Slice 330 of 751. CT image.
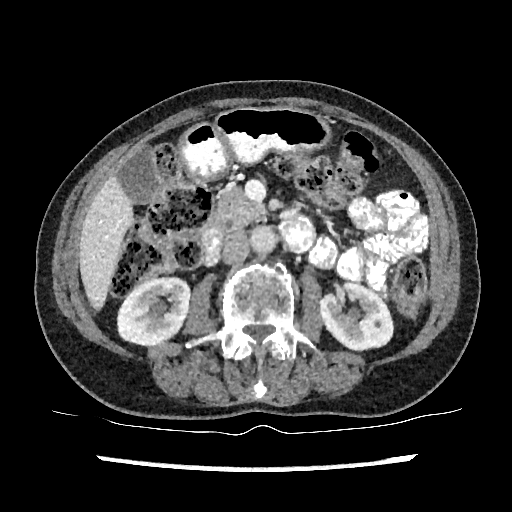 Annotated regions:
* liver: box=[79, 179, 133, 308]
* kidney: box=[118, 279, 189, 345]; box=[321, 284, 392, 349]